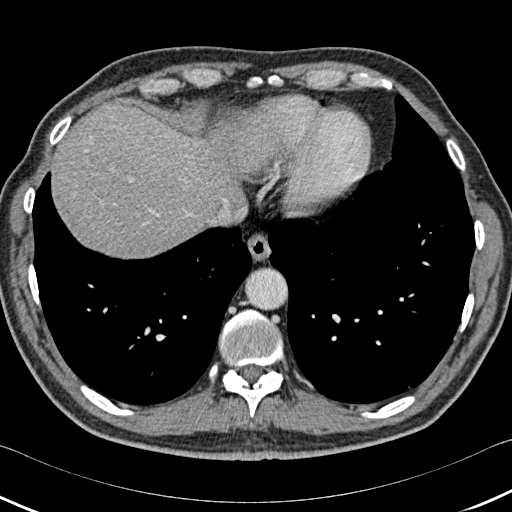 CT slice. 512x512.
liver:
  - region(52, 106, 272, 257)
  - region(212, 116, 220, 132)
bone:
  - region(223, 370, 282, 416)
  - region(447, 140, 464, 170)
  - region(81, 386, 133, 415)
  - region(210, 365, 217, 379)
  - region(362, 397, 414, 418)
  - region(460, 294, 473, 331)
  - region(268, 75, 282, 84)
  - region(50, 116, 70, 144)
  - region(221, 310, 282, 365)
  - region(474, 220, 484, 249)
  - region(28, 265, 38, 303)
  - region(248, 77, 262, 85)
  - region(24, 188, 34, 212)
lung:
  - region(266, 94, 475, 403)
  - region(32, 172, 256, 405)
  - region(21, 165, 29, 174)